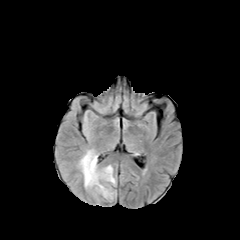
FLAIR magnetic resonance.
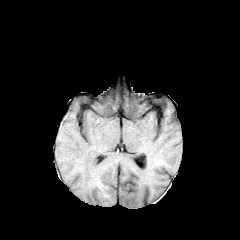
T1-weighted MR image.
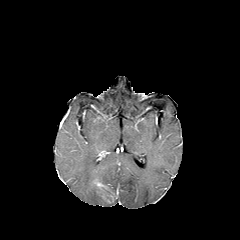
Post-contrast T1-weighted MR image of the same slice.
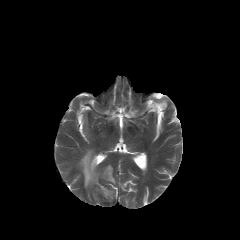
Same slice, T2-weighted MRI.
Edema at (79, 149, 115, 199).